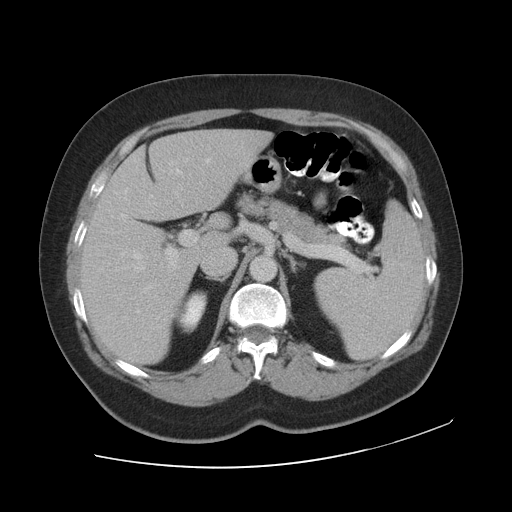 Computed tomography. 512x512. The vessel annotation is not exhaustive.
The principal 15 hepatic vessel regions (of 17) appear at {"x1": 122, "y1": 251, "x2": 124, "y2": 254}, {"x1": 134, "y1": 253, "x2": 141, "y2": 258}, {"x1": 185, "y1": 159, "x2": 187, "y2": 161}, {"x1": 169, "y1": 169, "x2": 180, "y2": 173}, {"x1": 149, "y1": 203, "x2": 155, "y2": 204}, {"x1": 170, "y1": 162, "x2": 173, "y2": 164}, {"x1": 207, "y1": 147, "x2": 210, "y2": 149}, {"x1": 181, "y1": 230, "x2": 197, "y2": 245}, {"x1": 143, "y1": 285, "x2": 152, "y2": 292}, {"x1": 124, "y1": 188, "x2": 127, "y2": 194}, {"x1": 166, "y1": 249, "x2": 177, "y2": 267}, {"x1": 150, "y1": 195, "x2": 152, "y2": 197}, {"x1": 133, "y1": 265, "x2": 144, "y2": 270}, {"x1": 205, "y1": 158, "x2": 209, "y2": 162}, {"x1": 121, "y1": 214, "x2": 125, "y2": 220}.